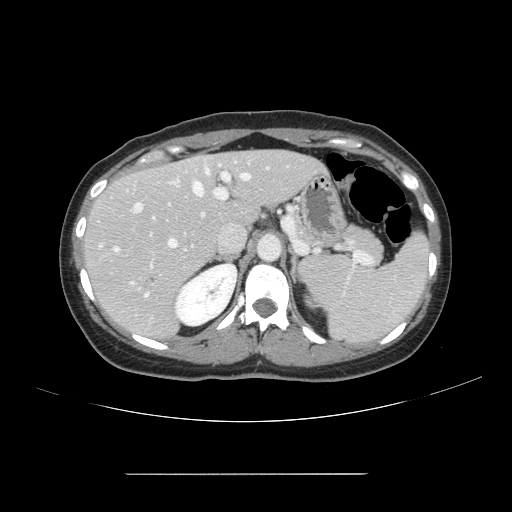

CT
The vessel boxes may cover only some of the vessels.
hepatic_vessel:
  - [221, 172, 229, 180]
  - [206, 168, 208, 174]
  - [219, 165, 220, 166]
  - [214, 188, 226, 198]
  - [171, 178, 178, 183]
  - [169, 239, 176, 246]
  - [241, 173, 249, 179]
  - [99, 245, 101, 246]
  - [193, 182, 202, 195]
  - [145, 294, 147, 296]
  - [202, 213, 204, 215]
  - [134, 203, 141, 211]
  - [114, 247, 118, 251]